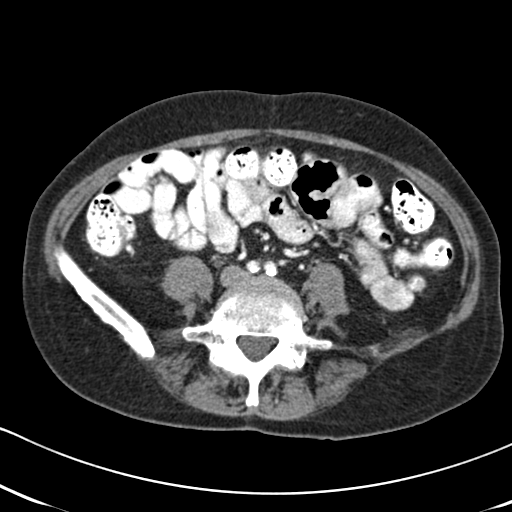 CT; Image size 512x512
Colon tumor: bounding box <bbox>116, 225, 126, 247</bbox>.